Slice 465/846 | Computed tomography
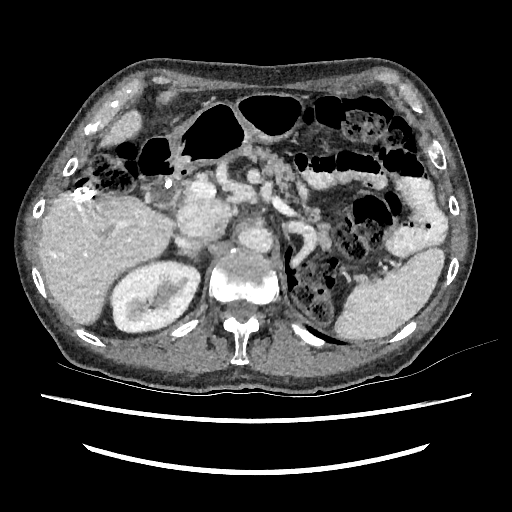 The kidney lies within 112 262 199 331. 3 liver regions are bounded by 40 193 174 323, 100 111 140 146, 159 90 174 102.